Abdomen; CT image
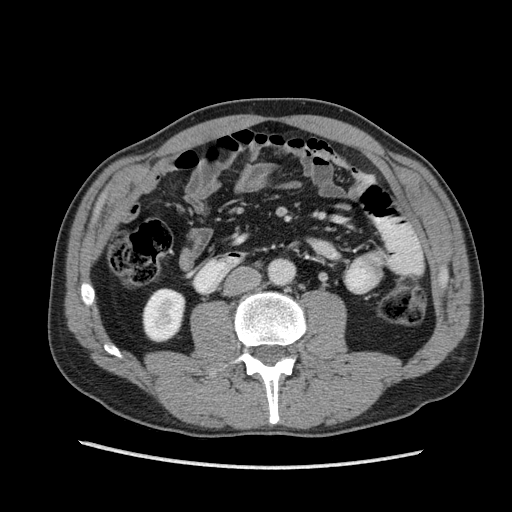

- kidney: [144, 290, 183, 339]